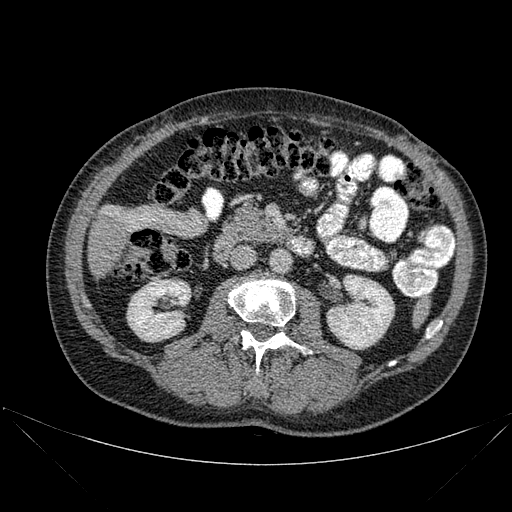

CT scan slice
Kidney: bounding box box(127, 279, 190, 341); box(327, 275, 394, 349).
Liver: bounding box box(88, 213, 129, 277).
Bone: bounding box box(240, 329, 304, 370); box(426, 321, 441, 337); box(228, 279, 294, 326).